Brain, Slice index 104
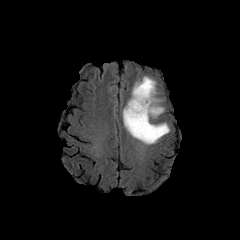
FLAIR MR.
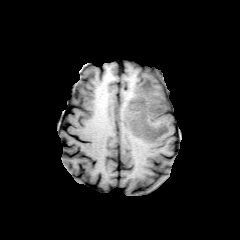
Same slice, T1-weighted magnetic resonance.
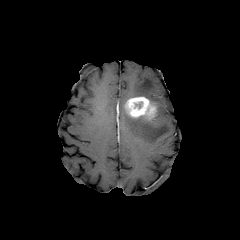
Post-contrast T1-weighted MR.
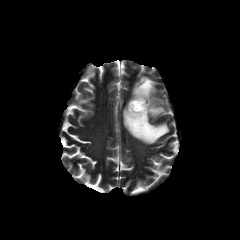
T2-weighted MR of the same slice.
<segmentation>
  <edema>(131, 76, 164, 117), (122, 108, 169, 144)</edema>
  <enhancing_tumor>(124, 97, 157, 120)</enhancing_tumor>
</segmentation>